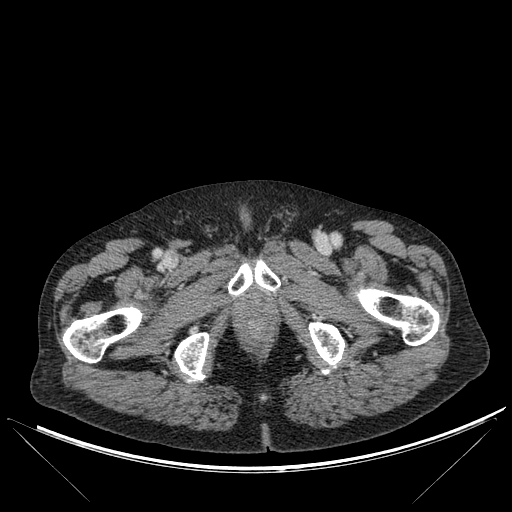
Computed tomography

{
  "bone": [
    "region(355, 288, 439, 345)",
    "region(62, 307, 142, 362)",
    "region(309, 322, 344, 372)",
    "region(174, 332, 208, 382)",
    "region(228, 260, 280, 296)"
  ]
}